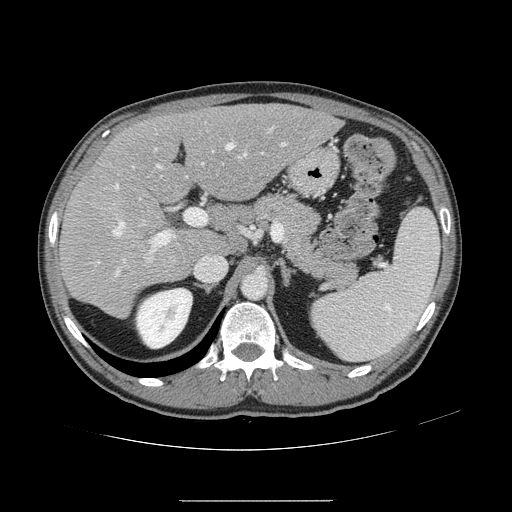
Abdomen, 512x512 px, CT slice

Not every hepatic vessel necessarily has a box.
hepatic vessel: x1=226 y1=142 x2=234 y2=149, x1=185 y1=209 x2=204 y2=224, x1=145 y1=231 x2=174 y2=261, x1=156 y1=165 x2=161 y2=167, x1=113 y1=216 x2=124 y2=236, x1=281 y1=142 x2=285 y2=145, x1=115 y1=269 x2=119 y2=275, x1=269 y1=126 x2=273 y2=131, x1=114 y1=184 x2=118 y2=188, x1=238 y1=153 x2=245 y2=158, x1=96 y1=261 x2=99 y2=262, x1=123 y1=259 x2=125 y2=262, x1=155 y1=148 x2=156 y2=150, x1=142 y1=222 x2=145 y2=225